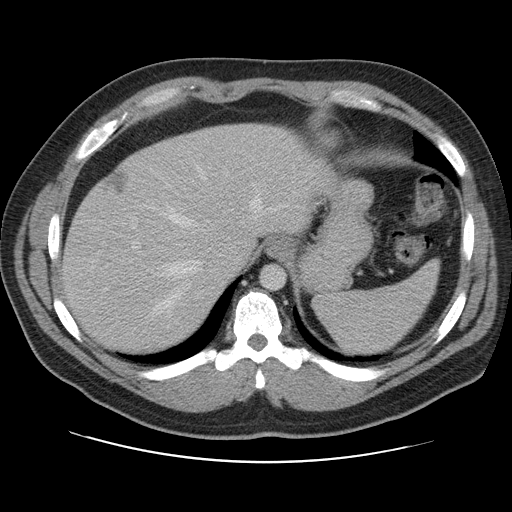 Image size 512x512 | CT image | Abdomen
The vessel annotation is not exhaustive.
Top 15 of 21 hepatic vessel regions: [x1=250, y1=199, x2=264, y2=213], [x1=175, y1=191, x2=177, y2=194], [x1=269, y1=207, x2=275, y2=210], [x1=182, y1=261, x2=201, y2=269], [x1=130, y1=224, x2=136, y2=228], [x1=166, y1=183, x2=170, y2=187], [x1=160, y1=274, x2=168, y2=277], [x1=154, y1=297, x2=172, y2=314], [x1=132, y1=241, x2=139, y2=248], [x1=170, y1=262, x2=178, y2=274], [x1=176, y1=288, x2=180, y2=294], [x1=197, y1=166, x2=205, y2=179], [x1=223, y1=172, x2=228, y2=175], [x1=254, y1=230, x2=259, y2=235], [x1=183, y1=283, x2=184, y2=287].
Liver tumor: [x1=108, y1=171, x2=127, y2=193].